FLAIR MR.
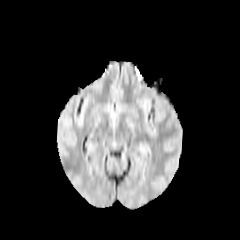
T1-weighted MR image.
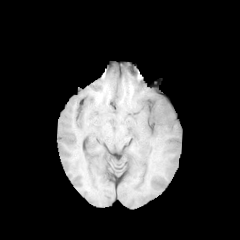
Post-contrast T1-weighted MR image.
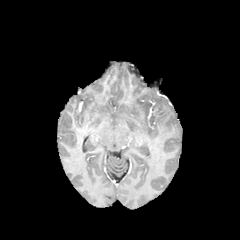
T2-weighted MR image.
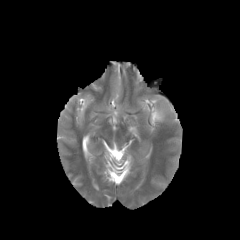
Image size 240x240.
Edema: {"x1": 154, "y1": 110, "x2": 162, "y2": 122}.